Slice 68/154 | Abdomen | Field of view 411 mm wide, 1.50 mm slice spacing | CT slice
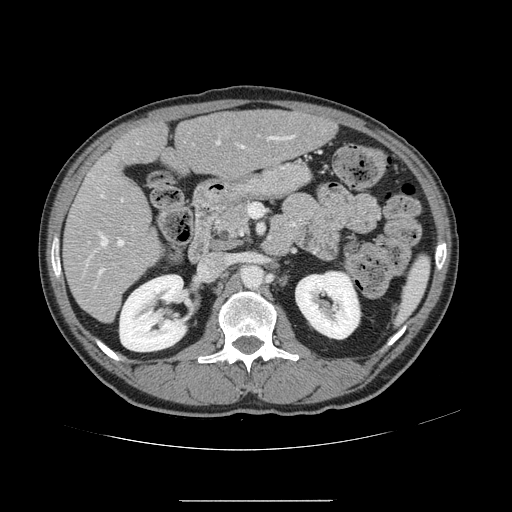
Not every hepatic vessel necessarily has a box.
Hepatic vessel = 121:198:122:200, 118:239:123:245, 85:253:93:265, 99:232:106:246, 267:135:294:140, 98:268:104:276, 94:286:96:287, 94:250:97:252, 236:143:243:147, 100:194:103:196, 84:268:85:271, 217:141:219:144.